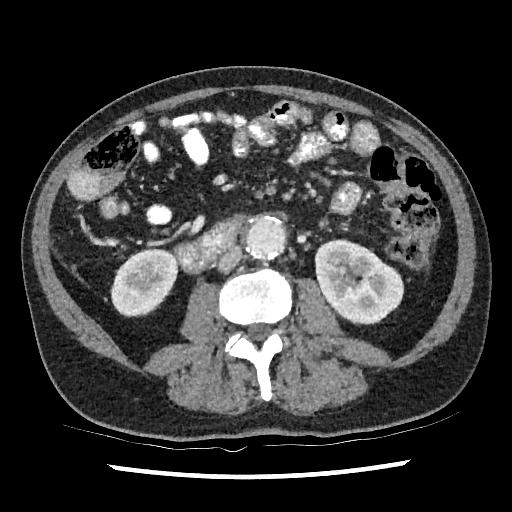

CT. 2 kidney regions appear at rect(315, 240, 403, 323); rect(112, 249, 177, 315).